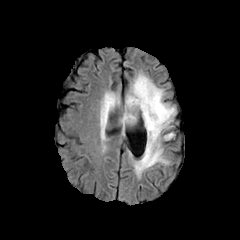
FLAIR magnetic resonance.
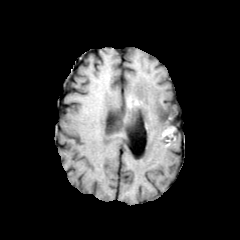
Same slice, T1-weighted MRI.
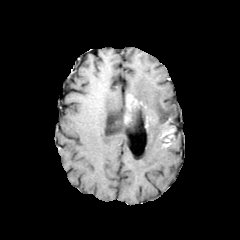
Post-contrast T1-weighted magnetic resonance.
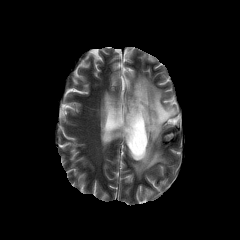
T2-weighted MRI.
Head; 240x240 px
non-enhancing tumor core: [160, 130, 172, 138], [128, 103, 172, 128] | enhancing tumor: [126, 96, 141, 111] | edema: [100, 73, 176, 177]